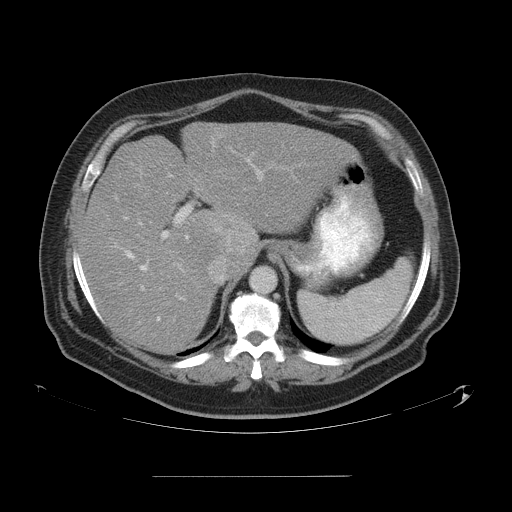
CT slice
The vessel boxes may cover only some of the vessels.
The liver tumor is bounded by box=[214, 220, 245, 253]. 14 hepatic vessel regions are located at box=[161, 231, 168, 238]; box=[168, 174, 172, 176]; box=[126, 251, 134, 258]; box=[186, 235, 188, 241]; box=[157, 317, 159, 320]; box=[115, 197, 117, 199]; box=[176, 294, 184, 299]; box=[251, 164, 262, 179]; box=[134, 259, 137, 260]; box=[140, 261, 148, 269]; box=[141, 286, 144, 290]; box=[246, 158, 249, 162]; box=[173, 204, 191, 224]; box=[124, 217, 127, 219].